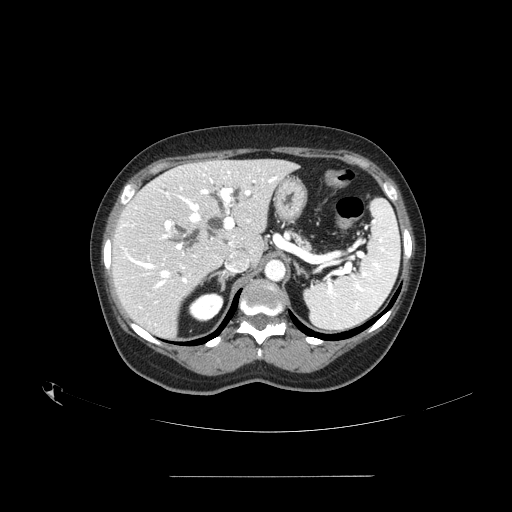
CT scan slice
<segmentation>
  <pancreas>[293,232,313,250]</pancreas>
</segmentation>